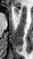 Hippocampus, MRI slice

Anterior hippocampus: bounding box box=[13, 7, 18, 14].